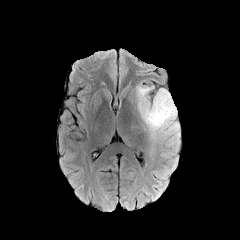
FLAIR magnetic resonance.
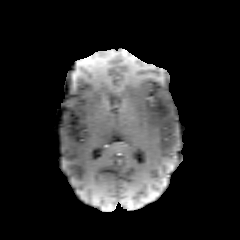
T1-weighted magnetic resonance.
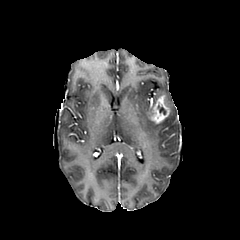
Post-contrast T1-weighted magnetic resonance.
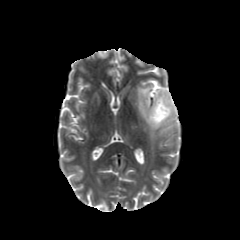
Same slice, T2-weighted MR.
240x240
{"edema": ["l=135, t=82, r=180, b=158"], "enhancing_tumor": ["l=147, t=95, r=170, b=124"]}